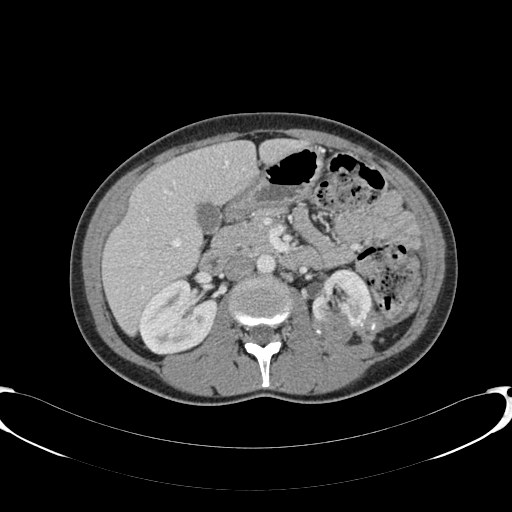
CT
kidney:
  - rect(141, 281, 215, 353)
  - rect(310, 270, 370, 346)
liver:
  - rect(260, 139, 306, 163)
  - rect(103, 141, 257, 333)